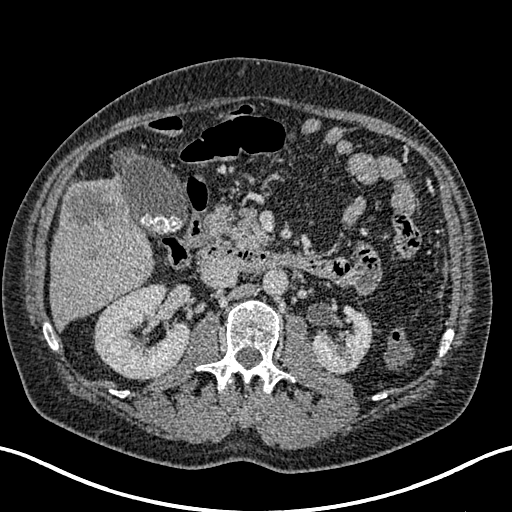 Computed tomography | Liver | 512x512
<segmentation>
  <kidney>[313,307,370,372], [96,285,188,378]</kidney>
  <liver>[93,178,123,200], [49,197,154,328]</liver>
  <hepatic_lesion>[65,182,125,228]</hepatic_lesion>
</segmentation>